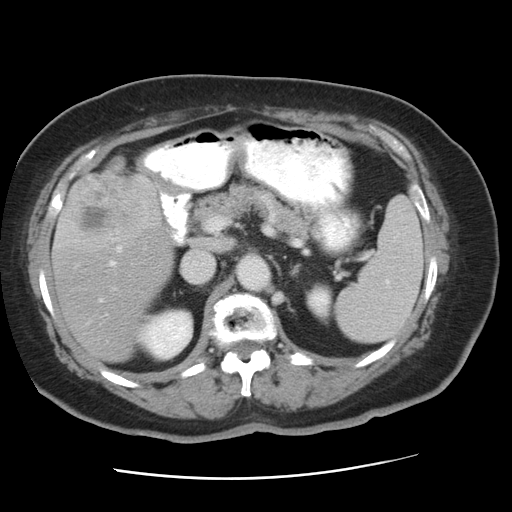 Computed tomography. 512x512.

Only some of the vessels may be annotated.
liver_tumor:
  - rect(70, 177, 143, 237)
hepatic_vessel:
  - rect(171, 234, 174, 239)
  - rect(208, 218, 225, 230)
  - rect(117, 246, 120, 250)
  - rect(99, 299, 101, 301)
  - rect(160, 194, 161, 204)
  - rect(109, 260, 114, 265)
  - rect(241, 141, 247, 146)